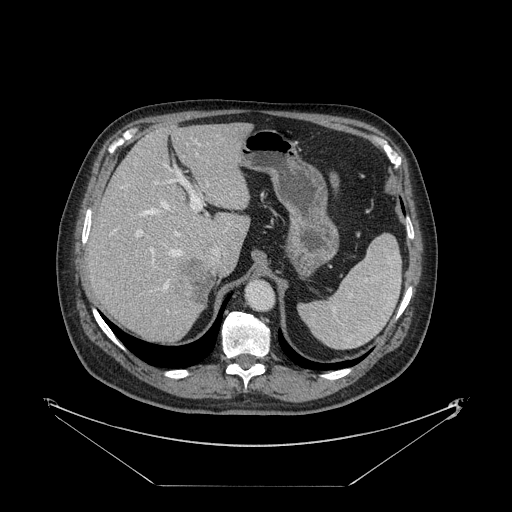 CT image. 512x512 px.
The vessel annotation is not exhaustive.
The liver tumor is bounded by bbox=[182, 258, 211, 307]. 9 hepatic vessel regions are located at bbox=[170, 180, 174, 181]; bbox=[163, 284, 167, 289]; bbox=[136, 230, 142, 235]; bbox=[195, 140, 197, 143]; bbox=[164, 163, 204, 209]; bbox=[175, 232, 177, 235]; bbox=[155, 182, 157, 183]; bbox=[205, 212, 209, 216]; bbox=[150, 247, 153, 251].